Image size 512x512; Image width 434 mm; Computed tomography; Slice 498/605

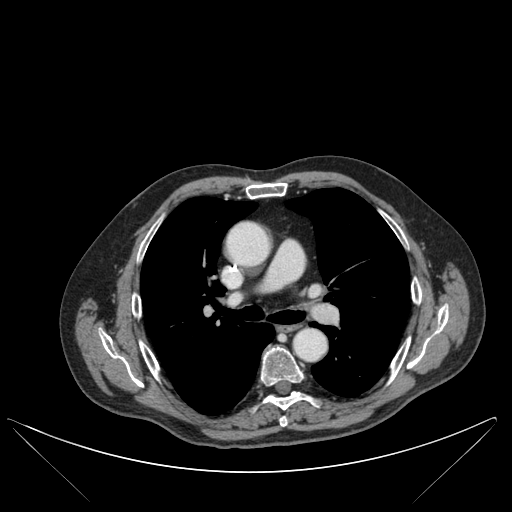

12 bone regions are located at 411 278 421 303, 132 294 141 316, 138 223 157 259, 384 214 403 238, 139 341 159 379, 246 183 286 198, 263 391 315 409, 280 416 287 426, 407 306 448 368, 389 337 410 382, 100 332 143 386, 261 346 303 384. 2 lung regions are bounded by 285 188 409 396, 140 197 304 414.